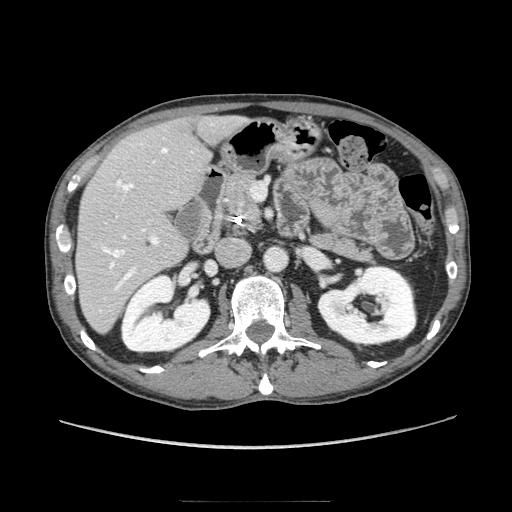
CT scan slice
<segmentation>
  <pancreas>[311, 232, 371, 260], [227, 176, 260, 223]</pancreas>
  <pancreatic_tumor>[228, 180, 247, 206]</pancreatic_tumor>
</segmentation>